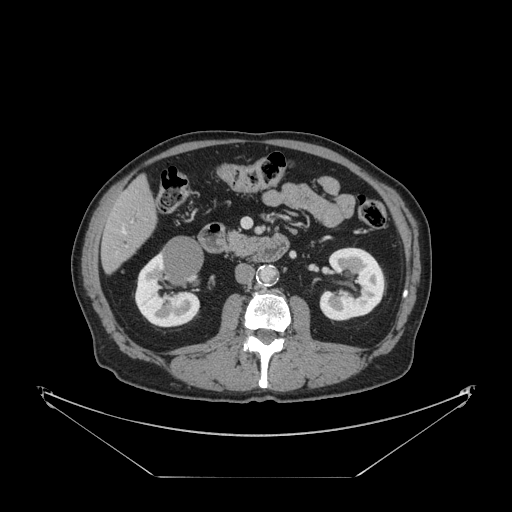 512x512. Computed tomography. Abdomen.

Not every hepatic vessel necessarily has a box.
The hepatic vessel is at left=121, top=227, right=124, bottom=232.